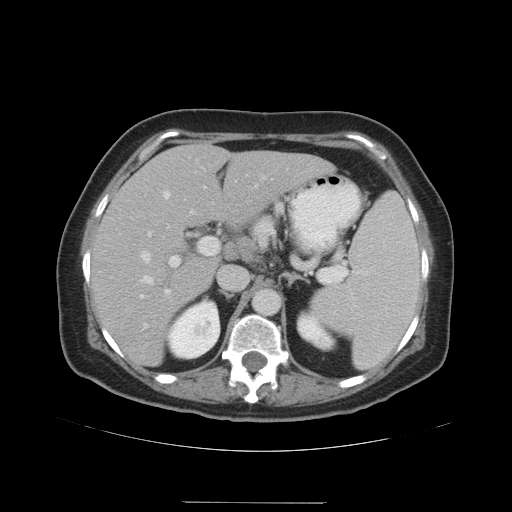
CT scan slice.
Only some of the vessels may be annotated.
{
  "hepatic_vessel": [
    "bbox=[261, 177, 264, 179]",
    "bbox=[142, 252, 149, 261]",
    "bbox=[165, 289, 168, 294]",
    "bbox=[140, 294, 143, 297]",
    "bbox=[164, 192, 169, 197]",
    "bbox=[212, 202, 213, 203]",
    "bbox=[148, 232, 150, 235]",
    "bbox=[143, 323, 147, 328]",
    "bbox=[169, 256, 180, 266]",
    "bbox=[141, 277, 152, 283]",
    "bbox=[255, 184, 257, 186]",
    "bbox=[190, 209, 194, 214]"
  ]
}